240x240, Slice index 64
FLAIR magnetic resonance.
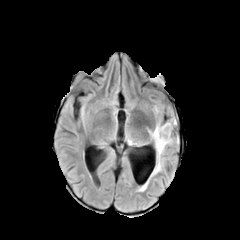
T1-weighted MRI.
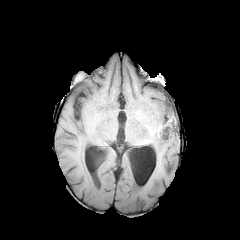
Post-contrast T1-weighted MR image.
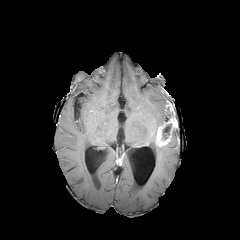
T2-weighted MR.
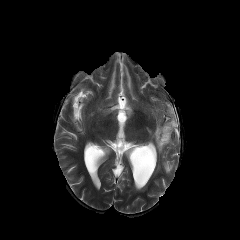
2 edema regions appear at left=137, top=180, right=148, bottom=191; left=148, top=118, right=179, bottom=177. The non-enhancing tumor core is at left=162, top=123, right=171, bottom=139. 2 enhancing tumor regions are bounded by left=156, top=125, right=170, bottom=145; left=165, top=118, right=175, bottom=131.